Slice index 90.
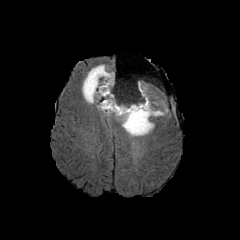
FLAIR MR image.
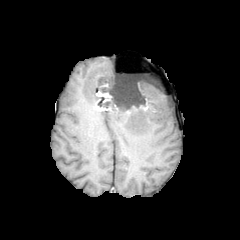
T1-weighted MR.
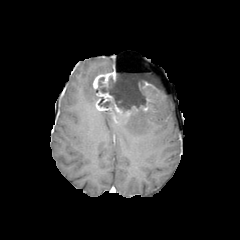
Post-contrast T1-weighted MR.
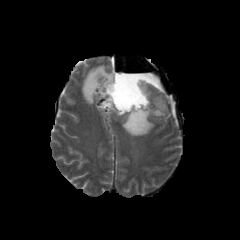
T2-weighted MR of the same slice.
2 edema regions are located at left=82, top=63, right=112, bottom=105; left=116, top=81, right=167, bottom=136. The non-enhancing tumor core is at left=94, top=76, right=148, bottom=123. 4 enhancing tumor regions are located at left=96, top=91, right=112, bottom=101; left=96, top=101, right=111, bottom=110; left=93, top=71, right=113, bottom=88; left=114, top=104, right=122, bottom=115.